Slice 46 of 134. CT.

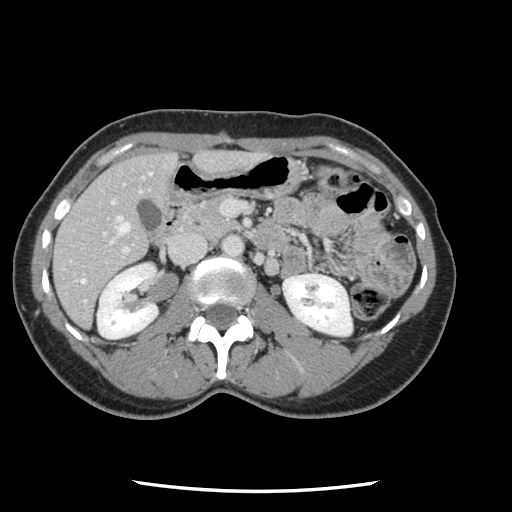

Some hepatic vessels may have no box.
3 hepatic vessel regions appear at x1=122 y1=247 x2=127 y2=251, x1=116 y1=216 x2=129 y2=233, x1=81 y1=279 x2=84 y2=282.